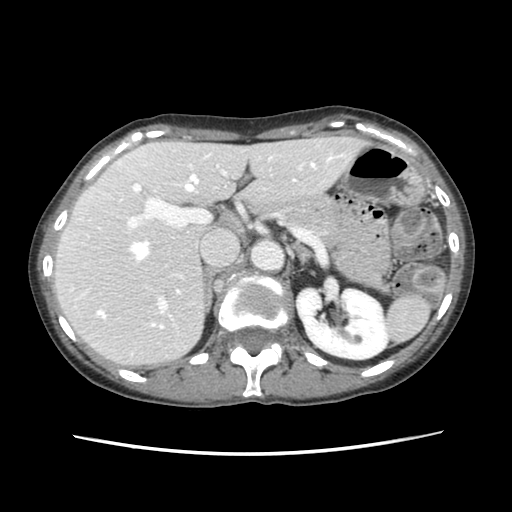
CT image. 512x512. Abdomen. spleen:
  - x1=385 y1=297 x2=429 y2=342